CT image
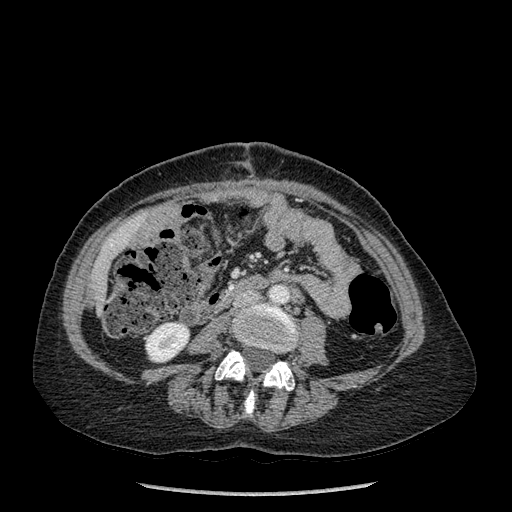

kidney:
  - {"x1": 146, "y1": 323, "x2": 188, "y2": 361}
liver:
  - {"x1": 120, "y1": 219, "x2": 138, "y2": 237}
  - {"x1": 91, "y1": 230, "x2": 129, "y2": 307}
bone:
  - {"x1": 244, "y1": 390, "x2": 254, "y2": 414}
  - {"x1": 232, "y1": 303, "x2": 298, "y2": 352}
  - {"x1": 263, "y1": 361, "x2": 294, "y2": 390}
  - {"x1": 215, "y1": 350, "x2": 246, "y2": 380}